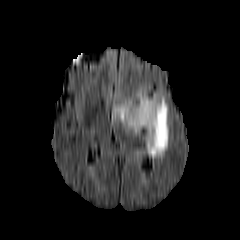
FLAIR MRI.
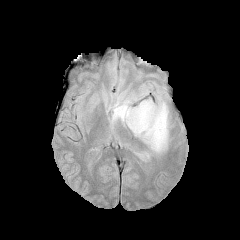
Same slice, T1-weighted MR.
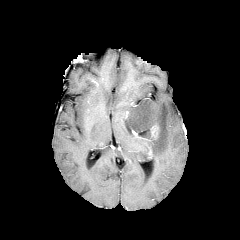
Same slice, post-contrast T1-weighted MRI.
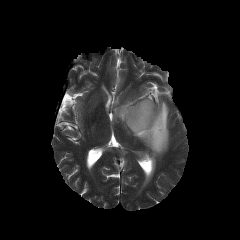
T2-weighted MR of the same slice.
Brain.
Edema at <bbox>112, 88, 169, 158</bbox>.
Enhancing tumor at <bbox>151, 124, 159, 135</bbox>.